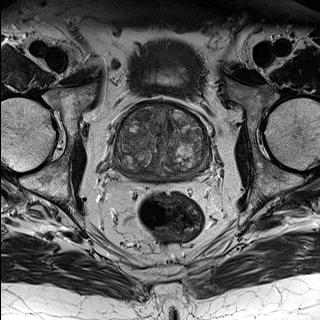
T2-weighted MR image.
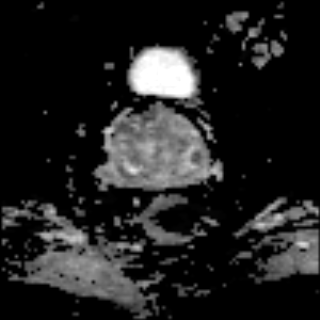
ADC MR of the same slice.
320x320 px
The prostate peripheral zone is bounded by {"x1": 121, "y1": 154, "x2": 207, "y2": 177}. The prostate transition zone is bounded by {"x1": 116, "y1": 107, "x2": 207, "y2": 175}.